Computed tomography. Slice 57/161. 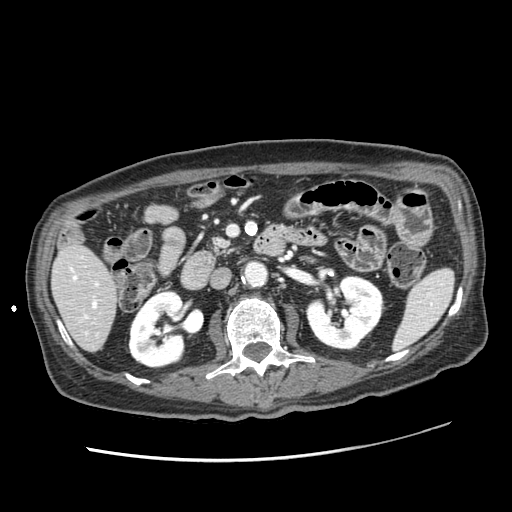
{
  "pancreas": [
    "<box>215,239,225,248</box>"
  ]
}